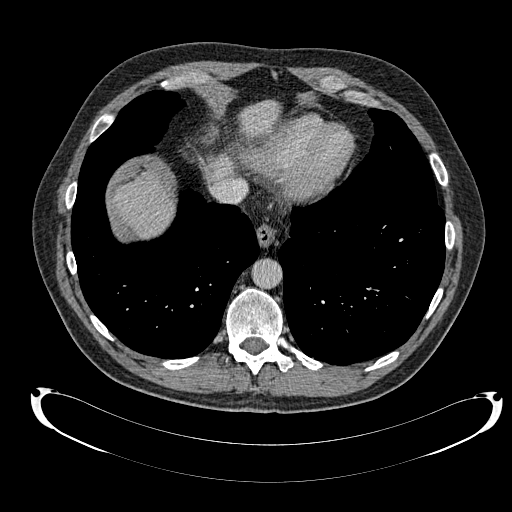 Computed tomography. 3 liver regions appear at {"x1": 212, "y1": 156, "x2": 232, "y2": 180}, {"x1": 240, "y1": 102, "x2": 277, "y2": 138}, {"x1": 115, "y1": 174, "x2": 172, "y2": 237}.